CT scan slice.

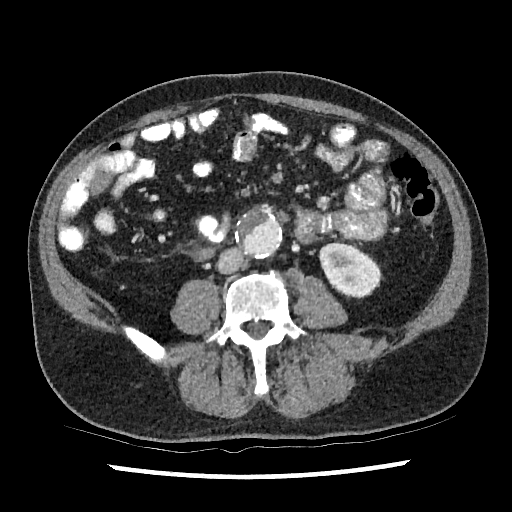
Kidney: bounding box box=[324, 247, 380, 296].